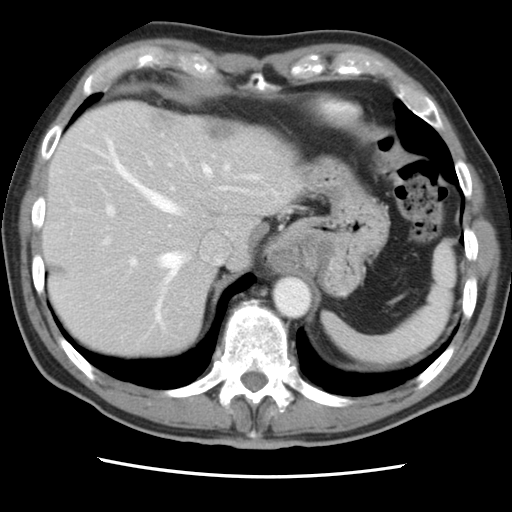
CT scan slice, Abdomen

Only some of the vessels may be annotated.
Findings:
* hepatic vessel: (104, 239, 109, 243), (160, 252, 183, 281), (149, 161, 150, 163), (249, 174, 256, 177), (107, 138, 178, 212), (171, 187, 173, 188), (222, 187, 233, 189), (156, 300, 162, 324), (131, 258, 136, 264), (107, 206, 114, 214), (169, 164, 171, 165), (225, 165, 228, 169), (204, 166, 211, 174)
* liver tumor: (207, 124, 231, 134), (156, 114, 175, 126)